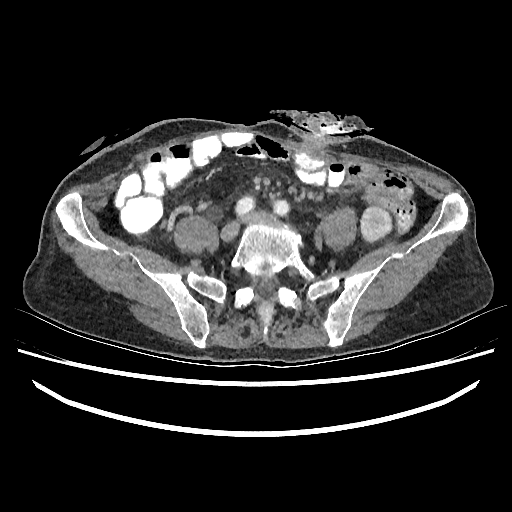
CT.
* kidney: x1=361 y1=207 x2=391 y2=240, x1=390 y1=252 x2=403 y2=258